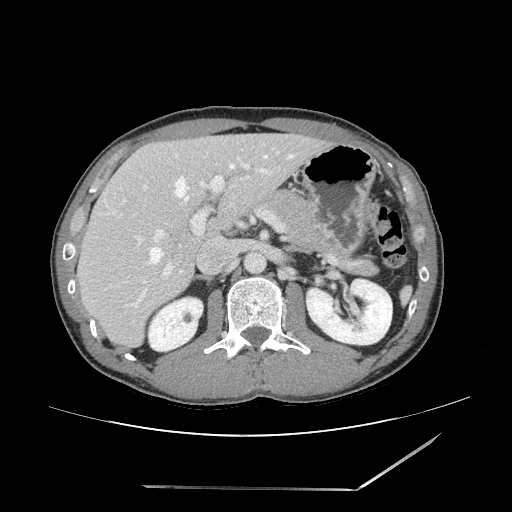

Abdomen; CT image

Annotated regions:
• pancreas: rect(260, 189, 375, 273)